CT, Field of view 411x411 mm, Slice 535 of 574, Liver, Image size 512x512

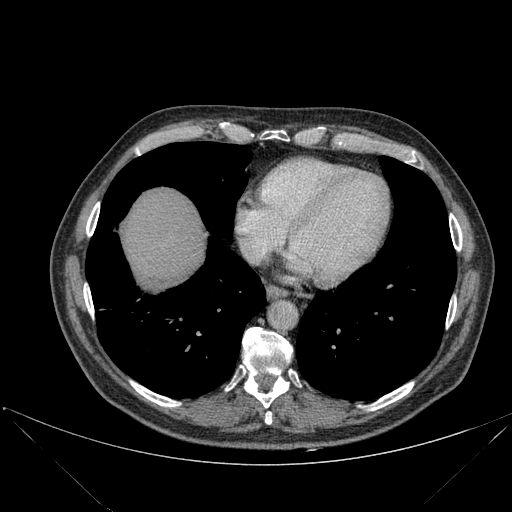 Annotated regions:
* bone: x1=446 y1=297 x2=456 y2=327, x1=86 y1=202 x2=99 y2=236, x1=449 y1=214 x2=461 y2=250, x1=265 y1=130 x2=285 y2=139, x1=130 y1=382 x2=179 y2=406, x1=83 y1=283 x2=93 y2=315, x1=369 y1=382 x2=413 y2=410, x1=240 y1=327 x2=291 y2=407, x1=264 y1=412 x2=271 y2=424
* liver: x1=120 y1=188 x2=206 y2=278
* lung: x1=85 y1=142 x2=265 y2=398, x1=296 y1=156 x2=456 y2=399